Liver, CT slice, 512x512 px

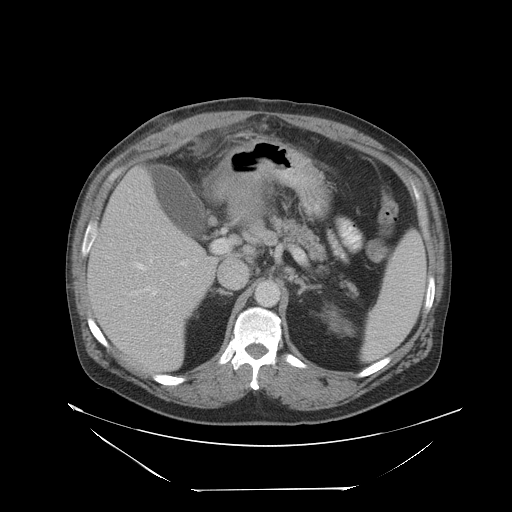
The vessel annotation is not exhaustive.
Hepatic vessel — [136,263,144,269], [164,349,165,350], [153,291,155,294], [214,240,227,252], [180,261,186,264].